CT 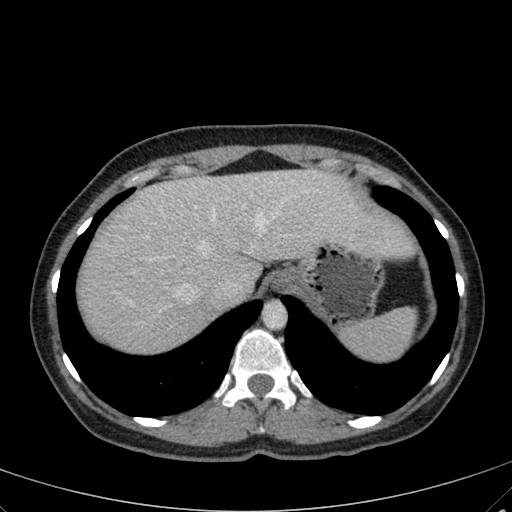

Annotated regions:
* liver: {"x1": 77, "y1": 167, "x2": 417, "y2": 353}